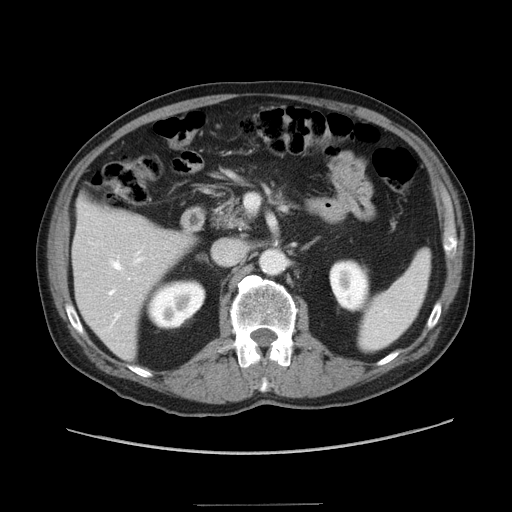 CT; Abdomen
Pancreas: bounding box 214, 197, 246, 228.